Computed tomography
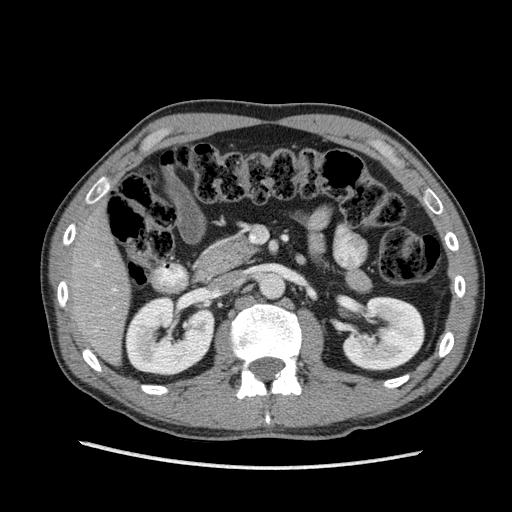

Segmented structures:
- kidney: (344,298,423,368), (127,298,213,373)
- liver: (63,201,130,365)